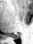

MRI; Hippocampus

* posterior hippocampus: bbox=[9, 35, 19, 39]